CT scan slice, 512x512, Liver
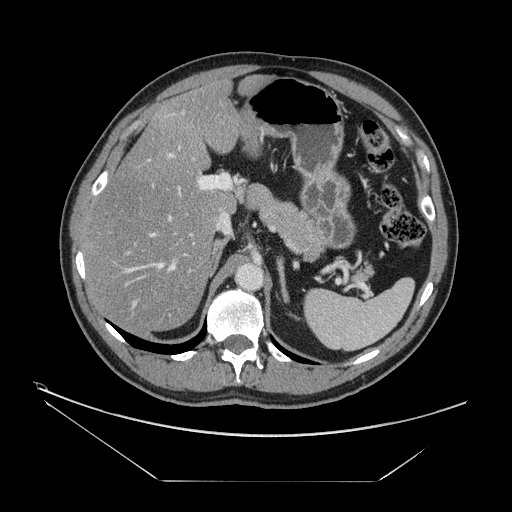 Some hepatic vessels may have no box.
4 hepatic vessel regions are bounded by 169 265 174 269, 158 264 162 266, 169 154 172 156, 152 234 153 235.